Abdomen | Field of view 400x400 mm | Image size 512x512 | CT scan slice

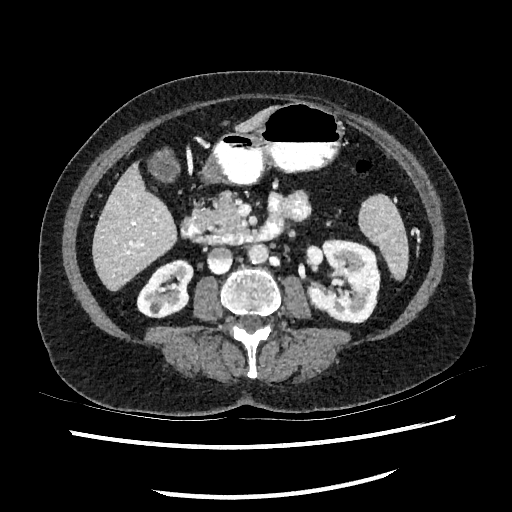

liver:
  - 92:164:175:290
  - 237:110:270:130
kidney:
  - 138:261:192:316
  - 308:241:379:321